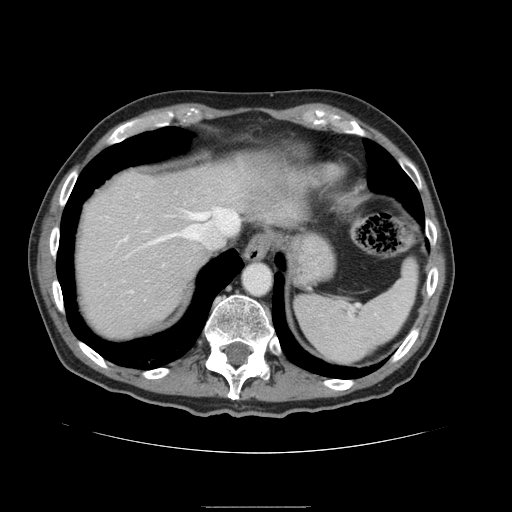 CT. 512x512 px.

• spleen: 294,261,417,364